FLAIR MRI.
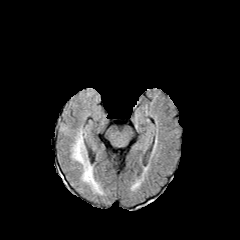
T1-weighted MR image.
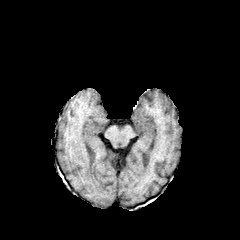
Post-contrast T1-weighted MR.
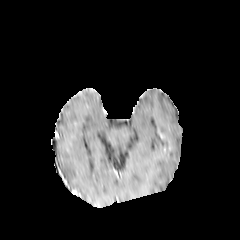
T2-weighted magnetic resonance.
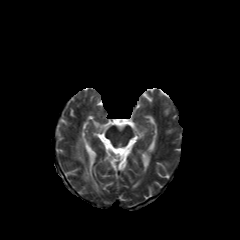
Head.
Edema: [72, 130, 103, 193].